Brain; Field of view 240x240 mm; Slice 46/155
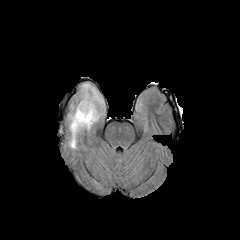
FLAIR magnetic resonance.
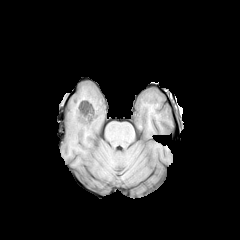
T1-weighted MR image.
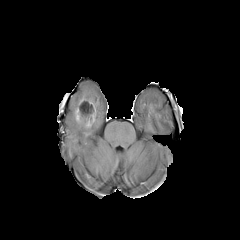
Same slice, post-contrast T1-weighted MR image.
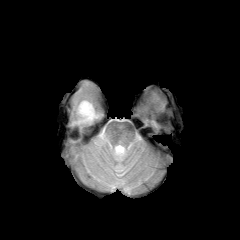
T2-weighted MR of the same slice.
The edema appears at <bbox>68, 83, 103, 149</bbox>. The non-enhancing tumor core is located at <bbox>77, 101, 97, 121</bbox>.